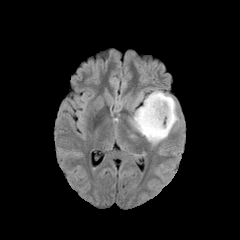
FLAIR MR.
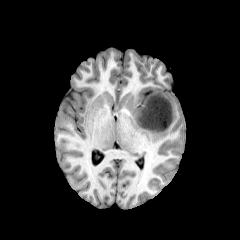
T1-weighted magnetic resonance of the same slice.
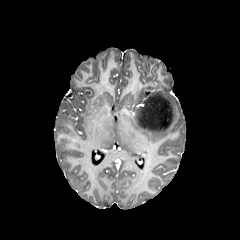
Post-contrast T1-weighted magnetic resonance.
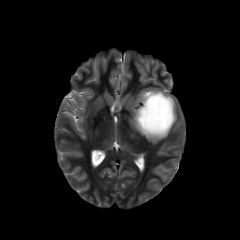
T2-weighted MR image.
Head
{
  "non-enhancing_tumor_core": [
    "134,92,171,131"
  ],
  "edema": [
    "130,87,179,144"
  ]
}